Slice 78/155. 240x240 px.
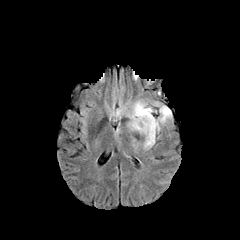
FLAIR magnetic resonance.
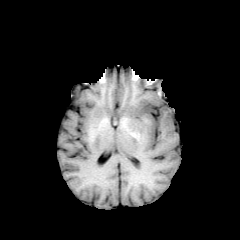
Same slice, T1-weighted MRI.
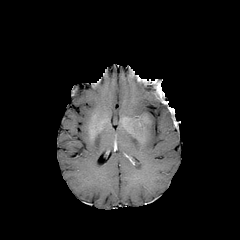
Post-contrast T1-weighted MRI.
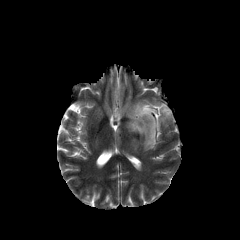
T2-weighted MR image.
The edema is located at l=124, t=98, r=172, b=151.